Computed tomography; Image width 420 mm; Liver 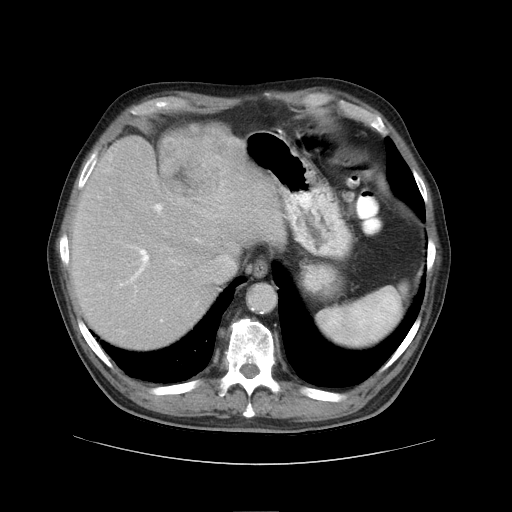
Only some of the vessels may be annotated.
<segmentation>
  <liver_tumor><bbox>158, 127, 230, 198</bbox></liver_tumor>
  <hepatic_vessel><bbox>153, 204, 162, 213</bbox>, <bbox>128, 248, 148, 281</bbox></hepatic_vessel>
</segmentation>